CT slice. Slice index 61. Lower abdomen. Field of view 343 mm wide, 1.50 mm slice spacing.

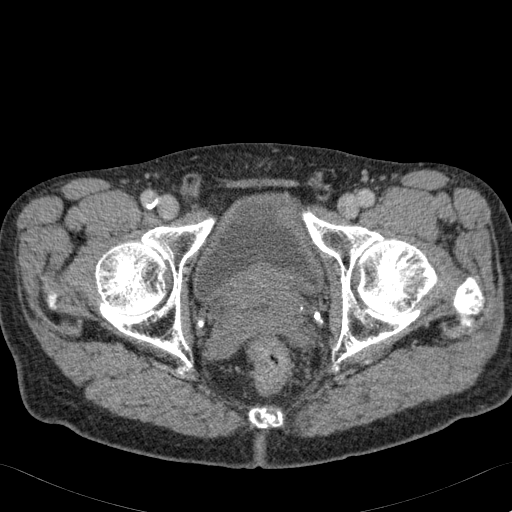
Urinary bladder = left=196, top=198, right=326, bottom=302.